Abdomen, Image width 360 mm, Computed tomography
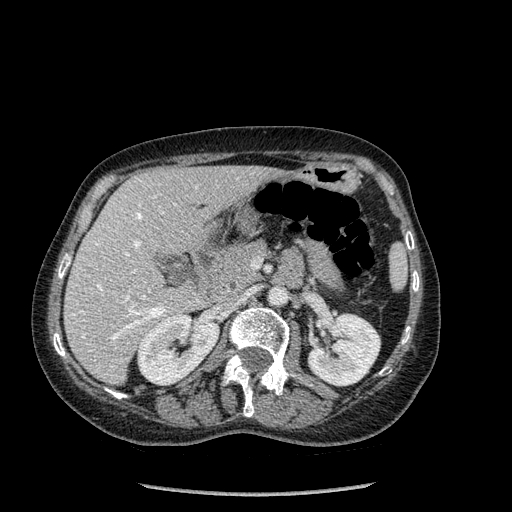
bone: left=223, top=354, right=254, bottom=416; left=58, top=256, right=70, bottom=278; left=105, top=388, right=126, bottom=398; left=53, top=332, right=65, bottom=356; left=411, top=271, right=419, bottom=291; left=401, top=326, right=410, bottom=344; left=229, top=306, right=295, bottom=395; left=405, top=231, right=414, bottom=249 | liver: left=64, top=166, right=281, bottom=385 | kidney: left=308, top=309, right=379, bottom=385; left=138, top=314, right=218, bottom=384